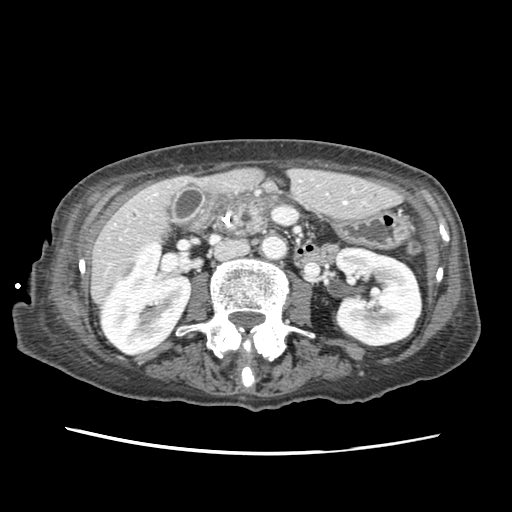
Computed tomography.
Pancreas: bounding box 233, 197, 284, 234.